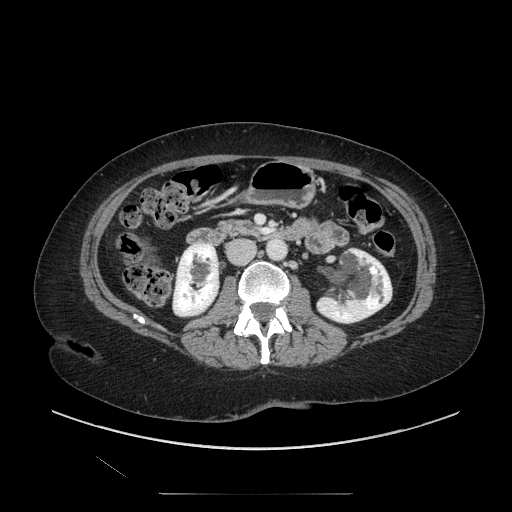

CT
{
  "pancreas": [
    "218,220,258,236"
  ]
}